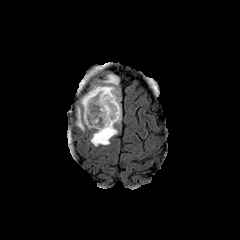
FLAIR magnetic resonance.
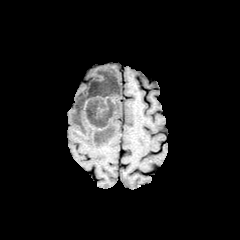
T1-weighted MR of the same slice.
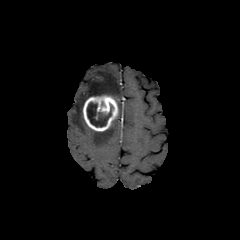
Same slice, post-contrast T1-weighted MRI.
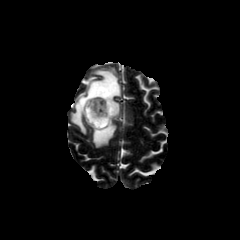
T2-weighted MR image.
Brain
<segmentation>
  <non-enhancing_tumor_core>87,102,111,127</non-enhancing_tumor_core>
  <enhancing_tumor>83,94,118,131</enhancing_tumor>
  <edema>90,118,118,147; 73,64,120,133</edema>
</segmentation>